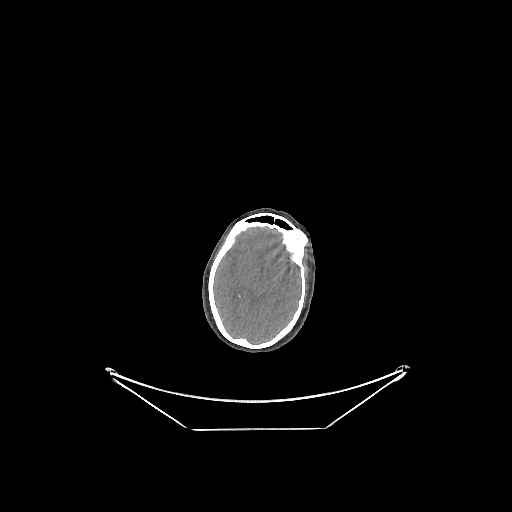
CT; Head

Brain = {"x1": 213, "y1": 226, "x2": 301, "y2": 344}.